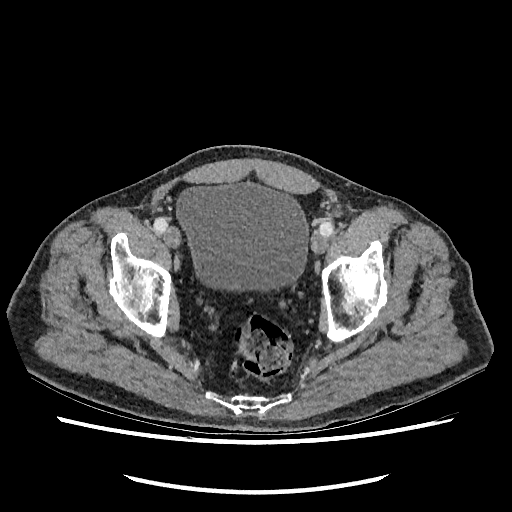 CT scan slice, Lower abdomen, 512x512

The urinary bladder is at 176,181,308,290.